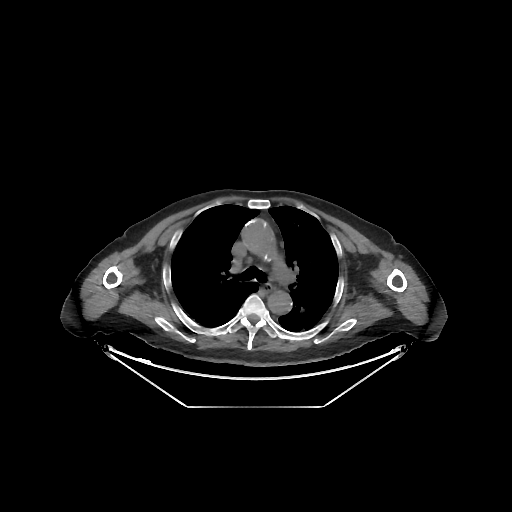
CT scan slice

Segmented structures:
• lung: l=268, t=205, r=338, b=331; l=171, t=204, r=267, b=327
• bone: l=195, t=294, r=327, b=349; l=248, t=200, r=269, b=208; l=331, t=319, r=356, b=334; l=387, t=269, r=406, b=291; l=172, t=302, r=199, b=329; l=335, t=280, r=343, b=302; l=103, t=266, r=122, b=288; l=155, t=317, r=195, b=342; l=163, t=271, r=170, b=287